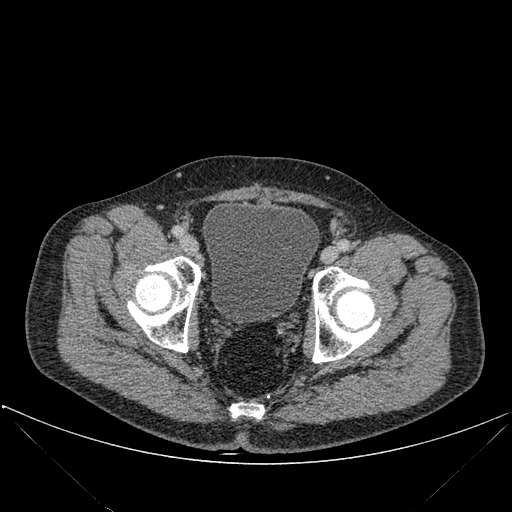

Pelvis; Computed tomography

bone:
  - <bbox>230, 403, 264, 418</bbox>
  - <bbox>127, 256, 200, 352</bbox>
  - <bbox>312, 267, 380, 362</bbox>
urinary_bladder:
  - <bbox>202, 201, 318, 323</bbox>